Brain, Image width 240 mm
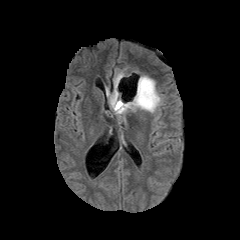
FLAIR MR image.
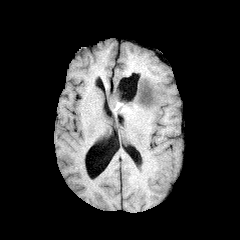
T1-weighted MR image of the same slice.
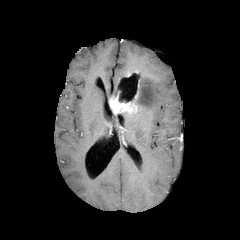
Post-contrast T1-weighted MRI.
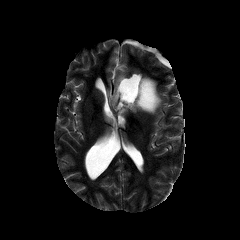
T2-weighted MR.
non-enhancing_tumor_core:
  - 114:113:123:122
  - 112:78:150:107
edema:
  - 106:67:165:121
enhancing_tumor:
  - 109:93:136:113